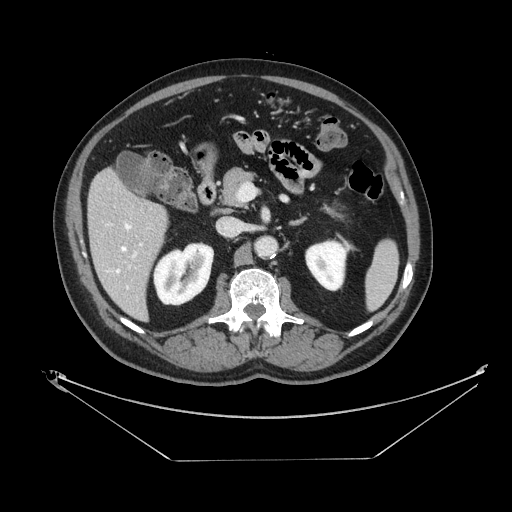 Abdomen; CT image

{"pancreas": ["<bbox>222, 167, 254, 206</bbox>"]}